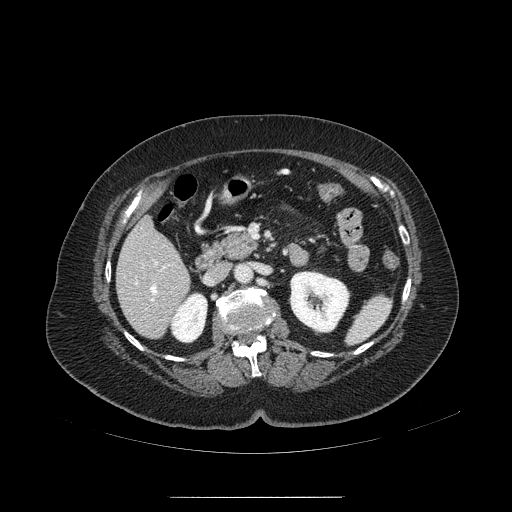 CT | 512x512

Segmented structures:
* pancreas: x1=221, y1=228, x2=259, y2=261